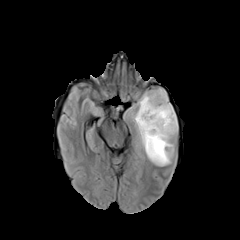
FLAIR MR image.
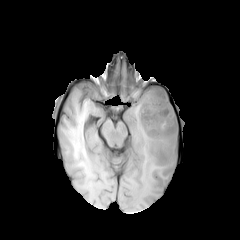
Same slice, T1-weighted MR.
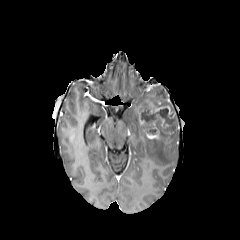
Post-contrast T1-weighted MRI.
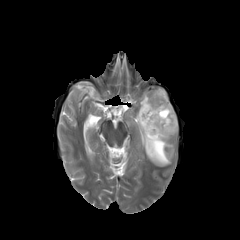
Same slice, T2-weighted MRI.
Head; 240x240
- non-enhancing tumor core: [138,85,178,139]
- edema: [129,91,178,166]